FLAIR magnetic resonance.
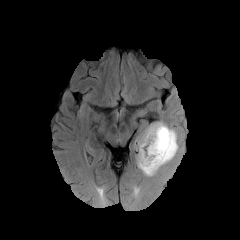
T1-weighted MR.
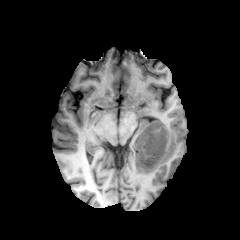
Post-contrast T1-weighted MR image.
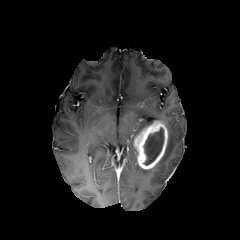
T2-weighted magnetic resonance.
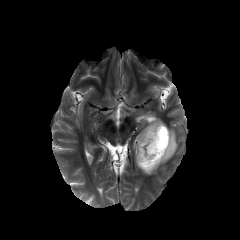
Brain
edema: [135,120,178,176] | enhancing tumor: [134,121,167,169] | non-enhancing tumor core: [144,127,164,165]